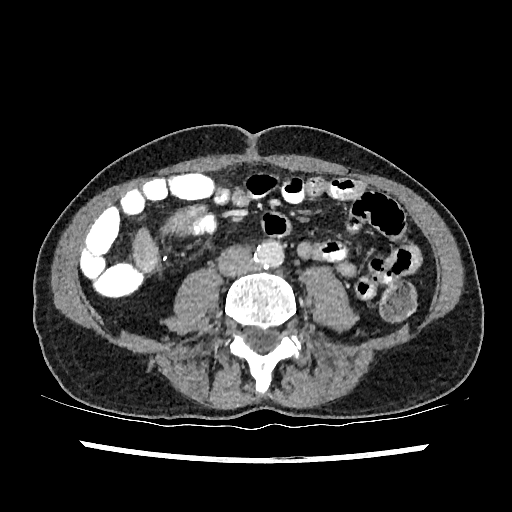

CT. Liver. Image size 512x512. Segmented structures:
• liver: (133,229,158,272)